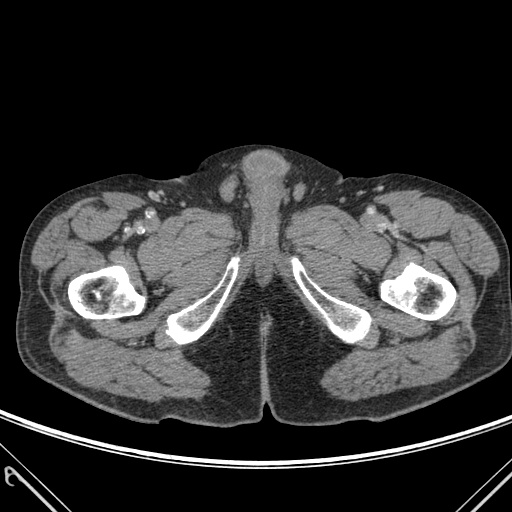

Computed tomography
<segmentation>
  <bone>box(292, 258, 370, 342); box(68, 266, 144, 318); box(381, 263, 455, 319); box(166, 258, 238, 343)</bone>
</segmentation>